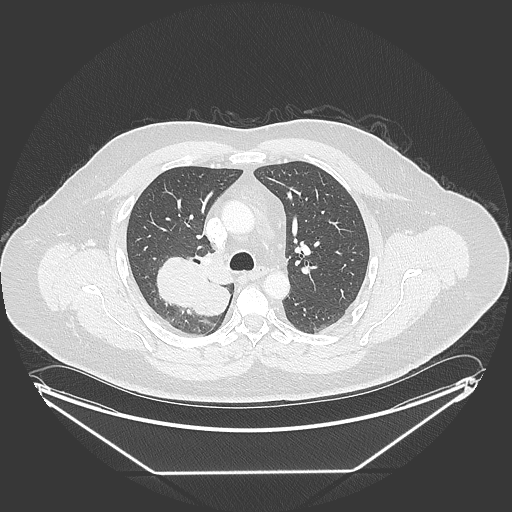 Chest | CT scan slice
Lung tumor — 157, 251, 231, 316.